CT image. Abdomen. Slice 20/122.

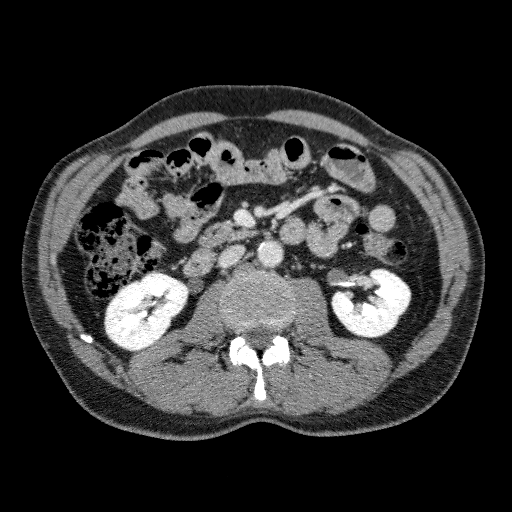

2 kidney regions are bounded by rect(105, 274, 187, 349); rect(332, 269, 409, 336).